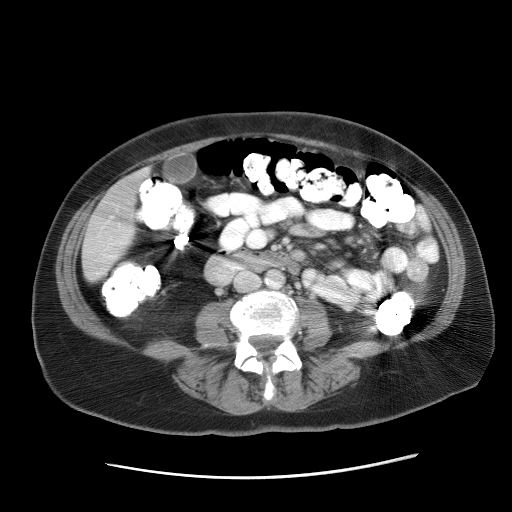
CT; 512x512

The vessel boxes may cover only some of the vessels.
{
  "hepatic_vessel": [
    "[x1=120, y1=240, x2=126, y2=243]",
    "[x1=109, y1=256, x2=114, y2=259]"
  ]
}